Slice 79/155; Head; Image width 240 mm
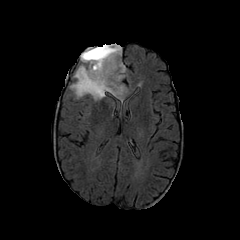
FLAIR magnetic resonance.
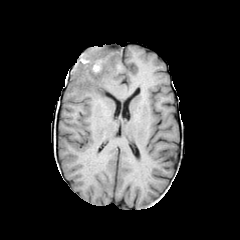
T1-weighted MR of the same slice.
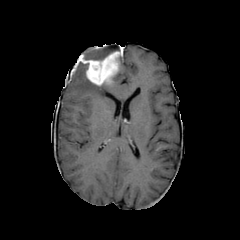
Post-contrast T1-weighted MRI.
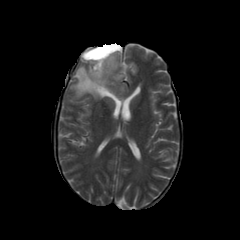
Same slice, T2-weighted MRI.
{
  "non-enhancing_tumor_core": [
    {"x1": 82, "y1": 72, "x2": 109, "y2": 94},
    {"x1": 85, "y1": 44, "x2": 120, "y2": 59}
  ],
  "edema": [
    {"x1": 70, "y1": 59, "x2": 126, "y2": 111}
  ],
  "enhancing_tumor": [
    {"x1": 78, "y1": 47, "x2": 122, "y2": 86}
  ]
}